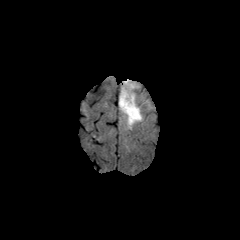
FLAIR MR image.
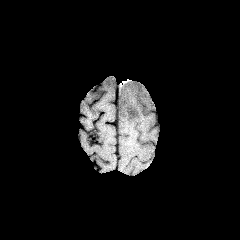
T1-weighted MR image.
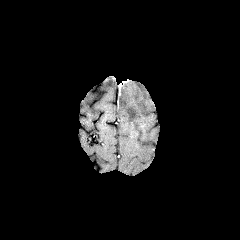
Post-contrast T1-weighted MRI.
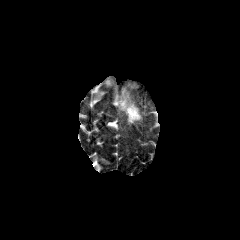
T2-weighted magnetic resonance of the same slice.
edema:
  - bbox=[118, 80, 148, 127]